FLAIR MR.
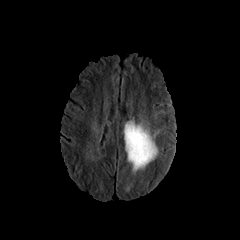
T1-weighted MR image.
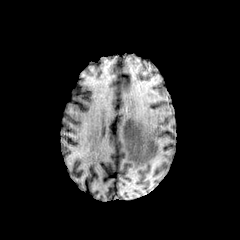
Post-contrast T1-weighted MRI.
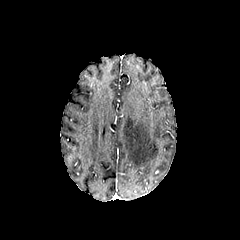
T2-weighted MRI.
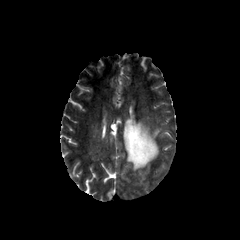
Head | Image size 240x240
edema:
  - [123,120,159,175]